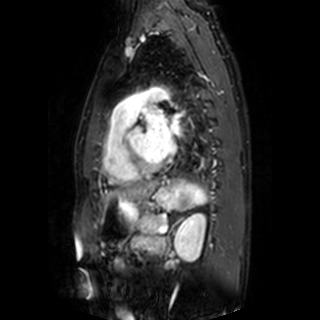

Magnetic resonance, 320x320 px, Heart
Segmented structures:
* left atrium: left=170, top=111, right=184, bottom=132; left=142, top=108, right=171, bottom=160